Slice 45/155. 240x240 px.
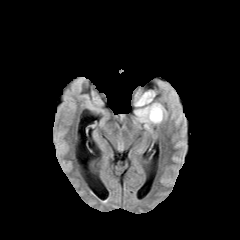
FLAIR MR image.
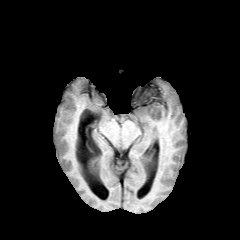
Same slice, T1-weighted MR.
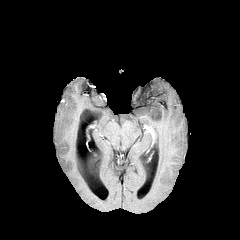
Post-contrast T1-weighted magnetic resonance.
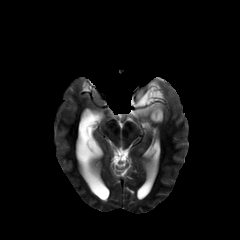
Same slice, T2-weighted magnetic resonance.
non-enhancing tumor core: <box>151,108,160,118</box>, <box>136,86,158,107</box> | edema: <box>133,100,165,124</box>